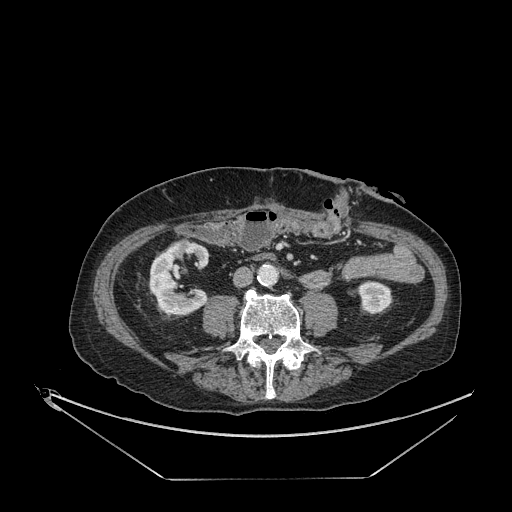

CT scan slice
kidney: (left=150, top=243, right=208, bottom=314), (left=358, top=281, right=391, bottom=313)